Image size 240x240; Head
FLAIR MR.
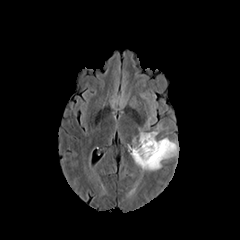
T1-weighted MR image.
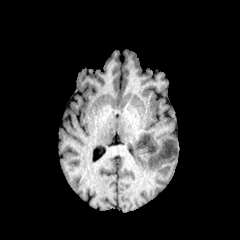
Post-contrast T1-weighted MR image.
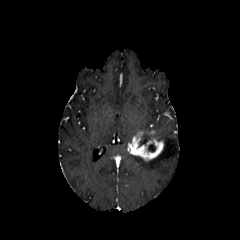
T2-weighted MRI.
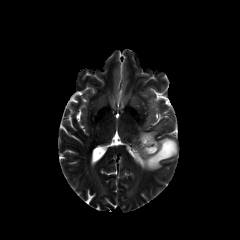
Annotated regions:
• edema: (132,137,176,170)
• non-enhancing tumor core: (147,143,156,151), (139,135,149,146)
• enhancing tumor: (132,131,163,161)